Slice 93/155
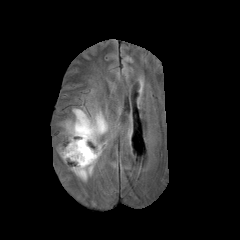
FLAIR magnetic resonance.
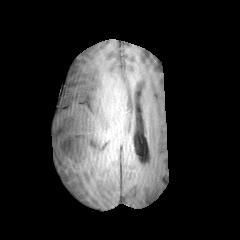
T1-weighted MR image.
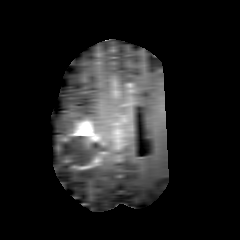
Same slice, post-contrast T1-weighted MR.
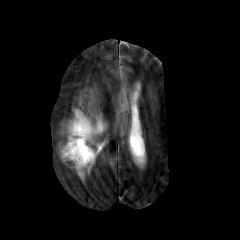
Same slice, T2-weighted MR.
Enhancing tumor: bounding box 70, 120, 104, 145; 79, 152, 105, 168.
Non-enhancing tumor core: bounding box 58, 123, 105, 170.
Edema: bounding box 72, 170, 91, 179; 61, 108, 107, 136.